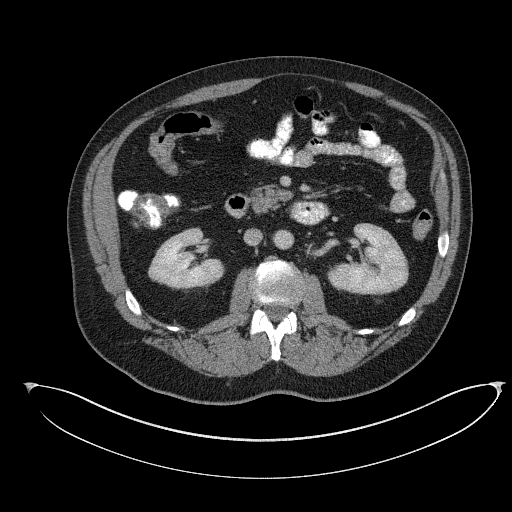
Abdomen. CT image.
Pancreas: rect(251, 185, 290, 212).